Slice 606/908 | CT slice | 512x512 px 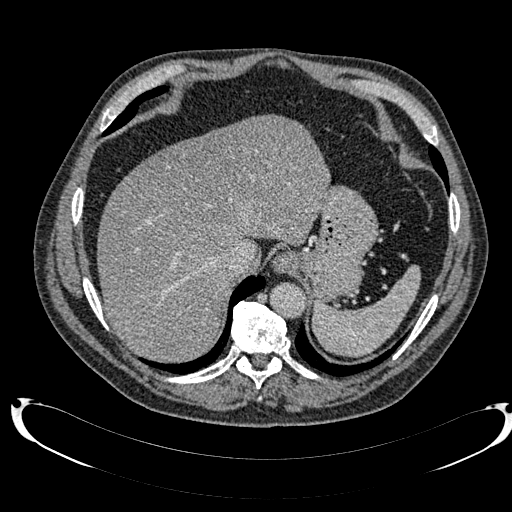
liver: rect(97, 114, 328, 362); rect(249, 249, 261, 272) | focal liver lesion: rect(137, 122, 267, 223)